CT image, Abdomen

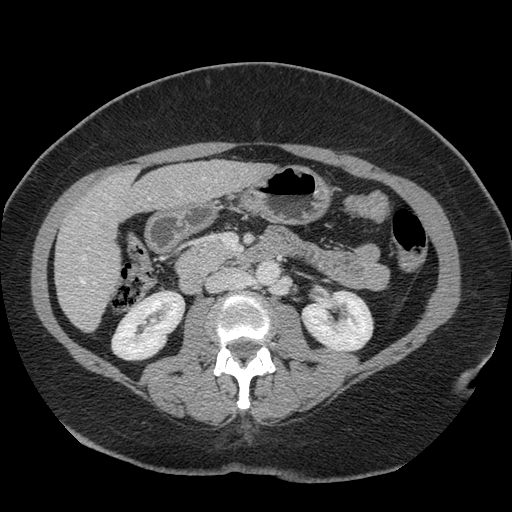

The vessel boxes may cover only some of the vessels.
hepatic_vessel:
  - box=[93, 283, 95, 284]
  - box=[80, 278, 85, 284]
  - box=[82, 256, 85, 261]